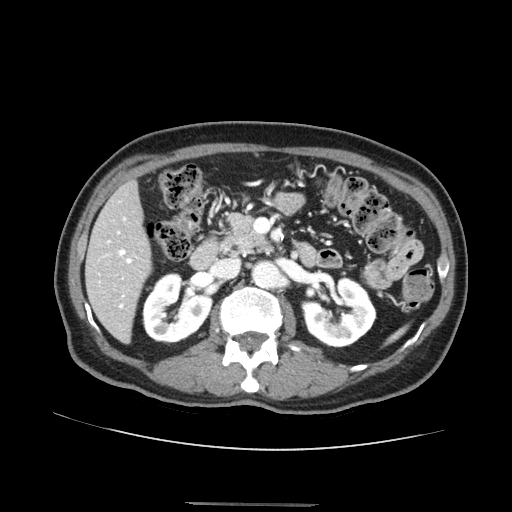
CT slice. Image size 512x512.
The pancreas is at [227, 218, 269, 252].